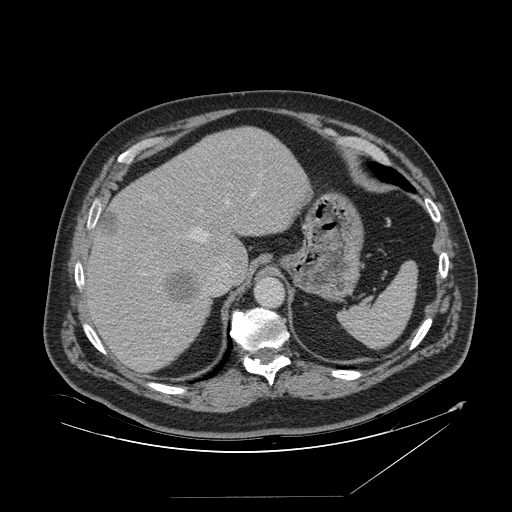
CT image, 512x512

<segmentation>
  <spleen>(left=334, top=263, right=417, bottom=348)</spleen>
</segmentation>